Image size 240x240, Slice index 78
FLAIR magnetic resonance.
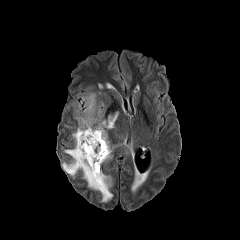
T1-weighted magnetic resonance.
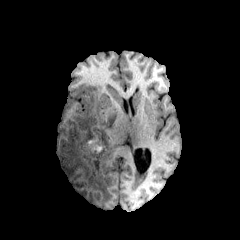
Post-contrast T1-weighted magnetic resonance.
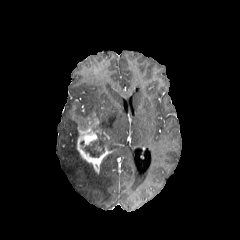
T2-weighted MR.
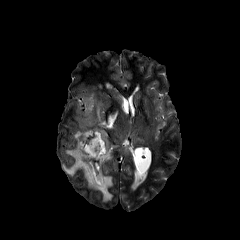
Annotated regions:
* edema: <box>60,146,113,202</box>, <box>81,93,117,131</box>
* enhancing tumor: <box>72,105,109,168</box>